Slice index 41; 512x512 px; Computed tomography

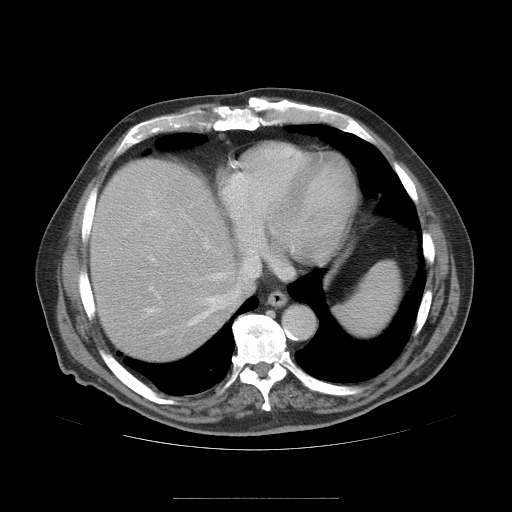 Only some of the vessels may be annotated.
9 hepatic vessel regions appear at bbox(213, 271, 230, 279); bbox(231, 286, 239, 298); bbox(146, 308, 160, 315); bbox(188, 296, 222, 325); bbox(228, 265, 230, 267); bbox(217, 251, 220, 254); bbox(149, 211, 154, 214); bbox(149, 287, 152, 290); bbox(148, 255, 156, 265).